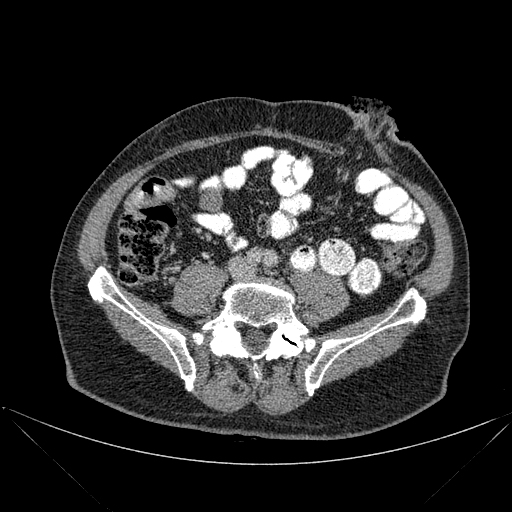 CT scan slice
bone: 193:283:314:359, 88:267:195:390, 305:289:425:395